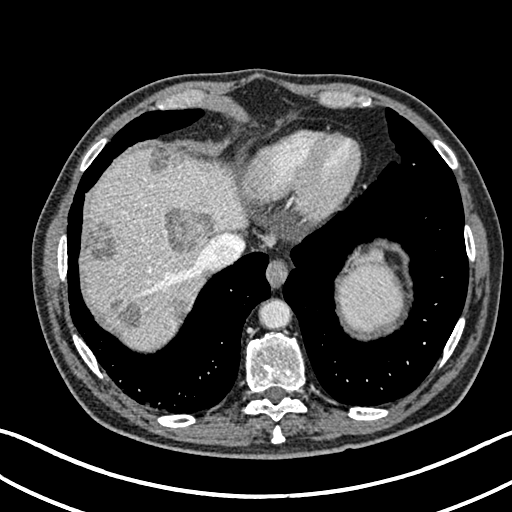
Image size 512x512. CT scan slice. Abdomen.
<segmentation>
  <liver>81:148:247:347, 360:251:382:262</liver>
  <hepatic_lesion>111:298:121:307, 164:207:216:252, 120:301:141:327, 85:222:117:260, 148:149:170:173</hepatic_lesion>
</segmentation>